CT, Slice 65 of 84 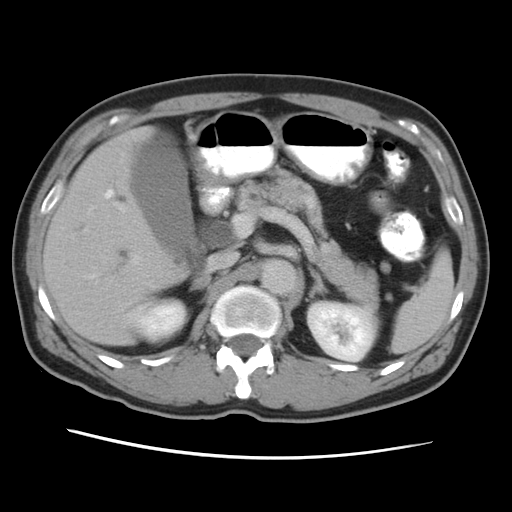
* pancreas: bbox=[230, 176, 378, 303]